FLAIR MRI.
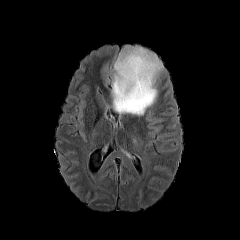
T1-weighted MRI.
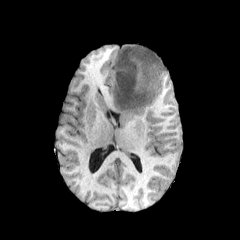
Post-contrast T1-weighted MRI.
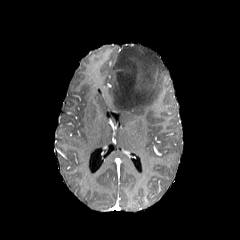
T2-weighted magnetic resonance.
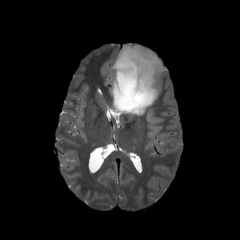
240x240.
The edema is bounded by <box>109,48,163,116</box>.